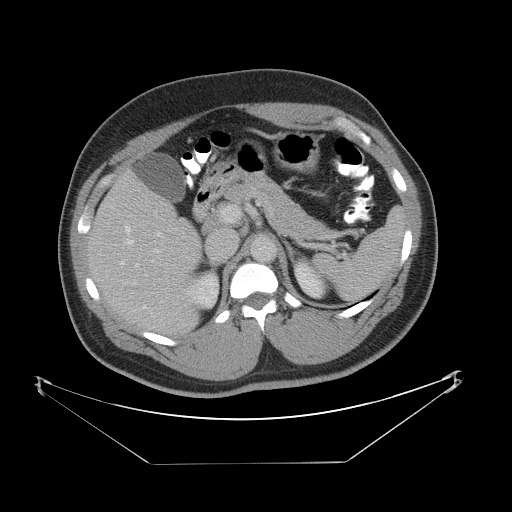

Abdomen; Computed tomography

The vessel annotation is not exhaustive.
hepatic vessel: box=[180, 250, 186, 257]; box=[209, 232, 236, 258]